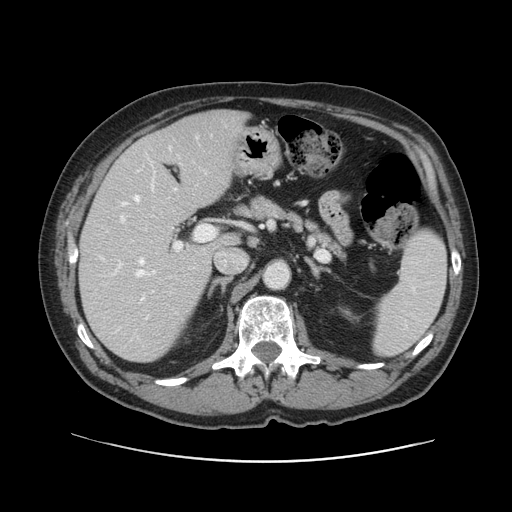 CT; 512x512
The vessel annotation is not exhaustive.
Annotated regions:
* hepatic vessel: 141:297:143:299, 153:271:154:272, 121:216:123:221, 169:147:170:148, 114:261:121:273, 122:203:126:205, 136:270:143:275, 134:195:139:200, 139:258:143:263